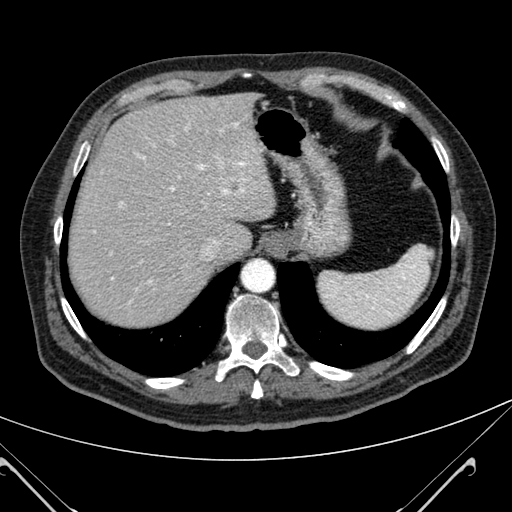 CT slice; Image size 512x512
{"liver": ["[x1=68, y1=90, x2=276, y2=327]"]}